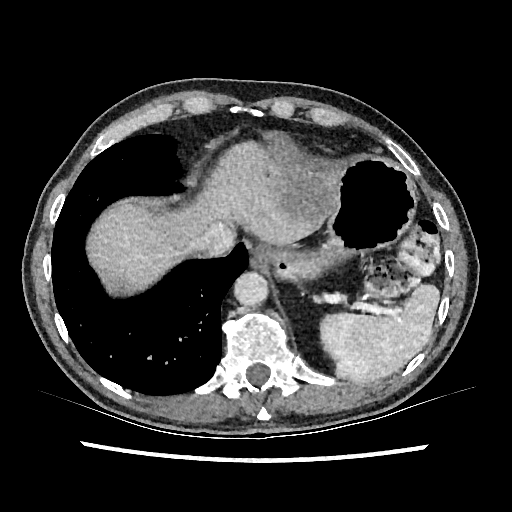

CT slice; 512x512 px
Focal liver lesion at [x1=262, y1=168, x2=269, y2=176], [x1=273, y1=173, x2=336, y2=225].
Liver at [x1=90, y1=145, x2=327, y2=292].